CT scan slice. 512x512.
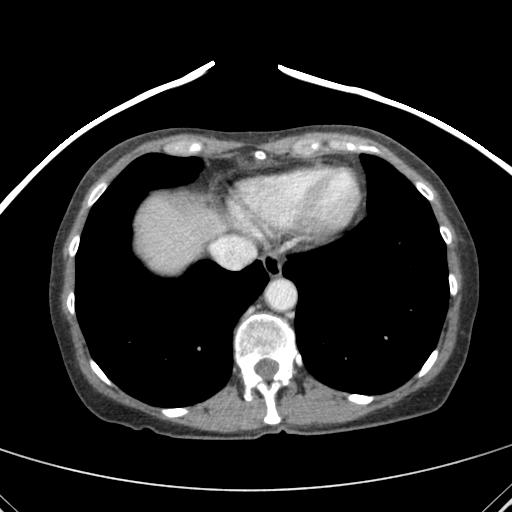 <segmentation>
  <liver><box>138,197,234,268</box></liver>
</segmentation>